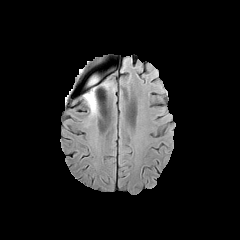
FLAIR MR.
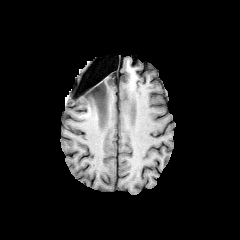
T1-weighted magnetic resonance.
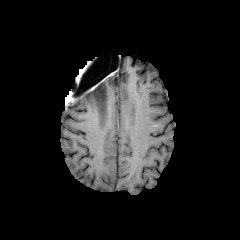
Post-contrast T1-weighted magnetic resonance of the same slice.
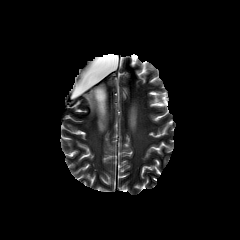
T2-weighted MRI of the same slice.
240x240, Head
<segmentation>
  <edema>box(82, 84, 105, 116)</edema>
</segmentation>